Slice 104 of 155, 240x240 px
FLAIR MR image.
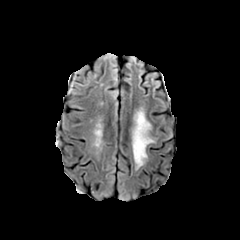
T1-weighted magnetic resonance.
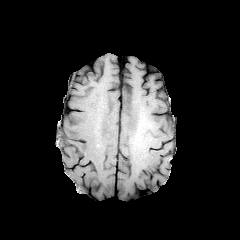
Post-contrast T1-weighted MR image.
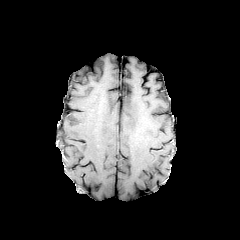
T2-weighted MR.
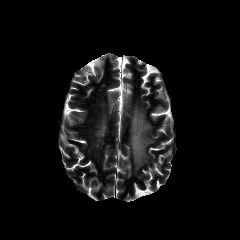
Segmented structures:
* edema: x1=132 y1=111 x2=153 y2=168